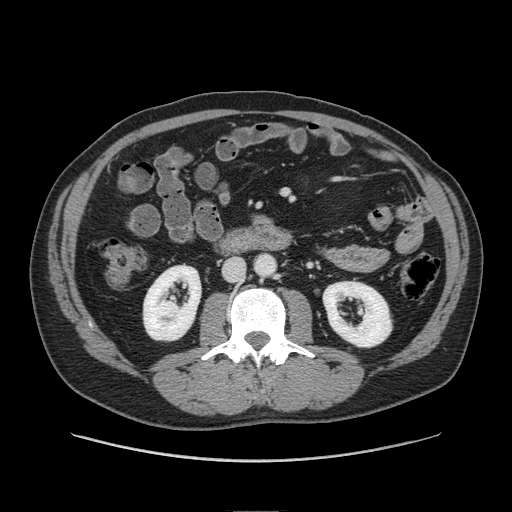 CT

The pancreas is bounded by [241, 212, 275, 226].